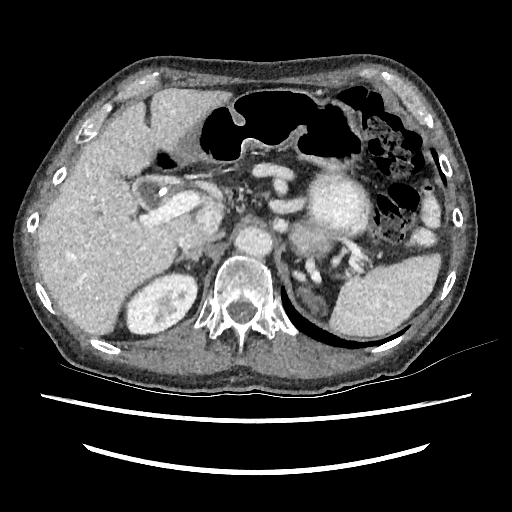
CT scan slice

kidney: (left=127, top=275, right=196, bottom=333) | liver: (left=38, top=89, right=227, bottom=333)